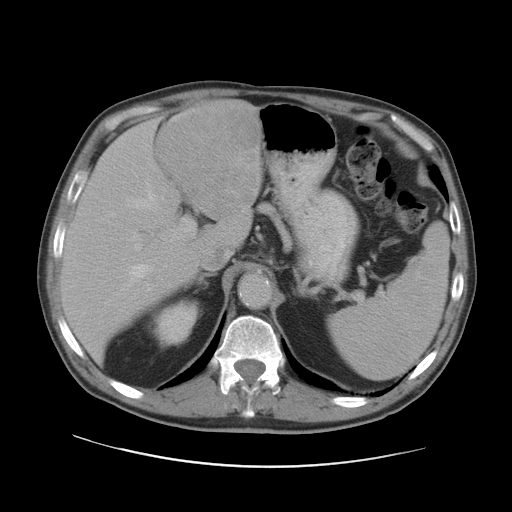

CT

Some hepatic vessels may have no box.
Hepatic vessel: bounding box (105, 302, 108, 304), (124, 263, 152, 286), (162, 235, 165, 240), (155, 240, 157, 242), (128, 233, 141, 249), (172, 229, 182, 240), (146, 179, 148, 183), (161, 197, 163, 199), (170, 239, 171, 241), (126, 190, 155, 208), (165, 265, 166, 266), (181, 220, 193, 231), (147, 286, 154, 290), (111, 212, 115, 217), (155, 258, 157, 260).
Liver tumor: bounding box (155, 101, 261, 218).